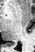

Medial temporal lobe; MRI

The posterior hippocampus is located at (6,43,9,45).